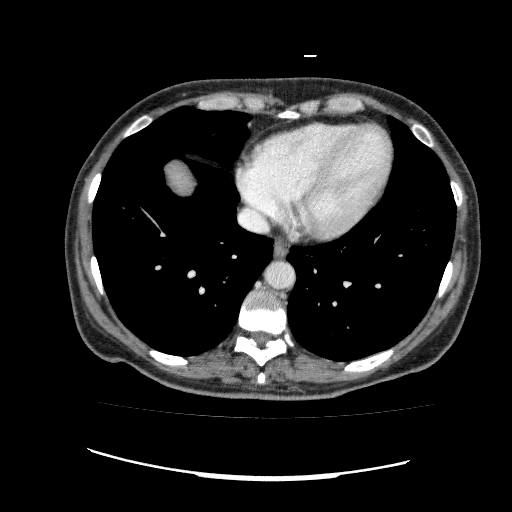 CT image.

liver: 165, 160, 194, 199